Slice 64 of 565 | CT scan slice | Field of view 335 mm wide, 1.00 mm slice spacing | 512x512 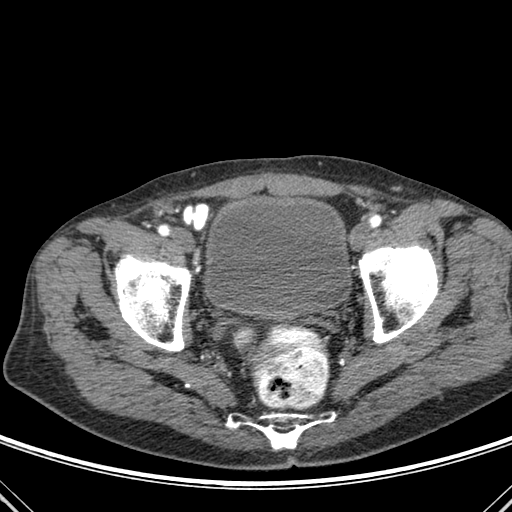

{"urinary_bladder": ["204,200,350,312"], "bone": ["359,244,438,343", "115,254,191,351", "226,412,335,449"]}